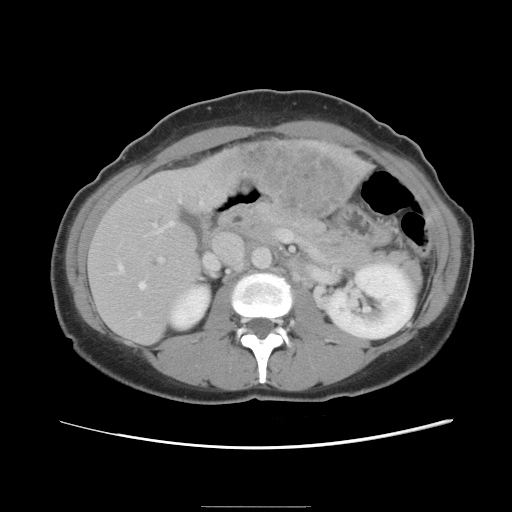
CT. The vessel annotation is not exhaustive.
liver tumor: <box>204,141,367,219</box> | hepatic vessel: <box>110,272,114,273</box>, <box>178,198,180,201</box>, <box>310,248,318,255</box>, <box>276,229,299,241</box>, <box>117,264,122,271</box>, <box>199,200,201,206</box>, <box>138,282,144,288</box>, <box>211,238,243,274</box>, <box>152,221,172,231</box>, <box>158,258,162,260</box>, <box>146,198,149,200</box>